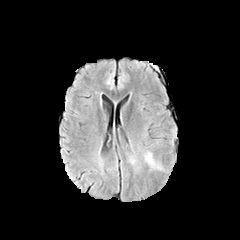
FLAIR MR image.
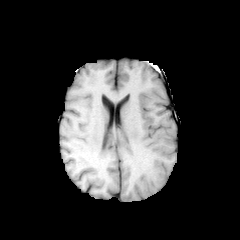
T1-weighted MR.
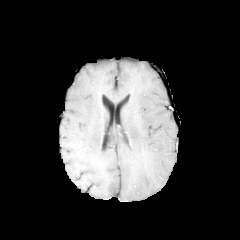
Post-contrast T1-weighted MR.
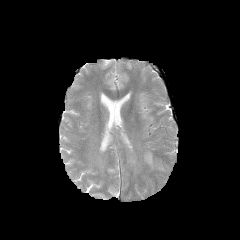
T2-weighted magnetic resonance.
240x240 px
{"edema": ["bbox=[141, 150, 164, 170]"]}